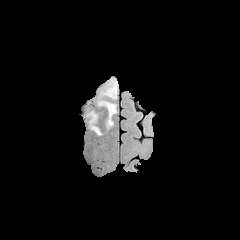
FLAIR MR image.
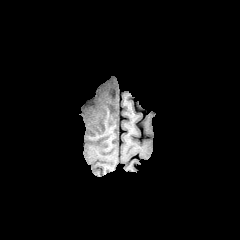
T1-weighted MR.
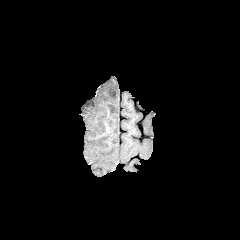
Post-contrast T1-weighted MR.
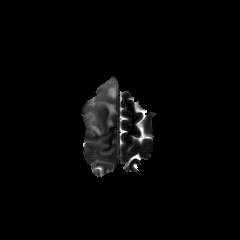
Same slice, T2-weighted magnetic resonance.
Head
3 edema regions are bounded by <box>106,104,116,128</box>, <box>85,111,101,135</box>, <box>97,79,117,106</box>.